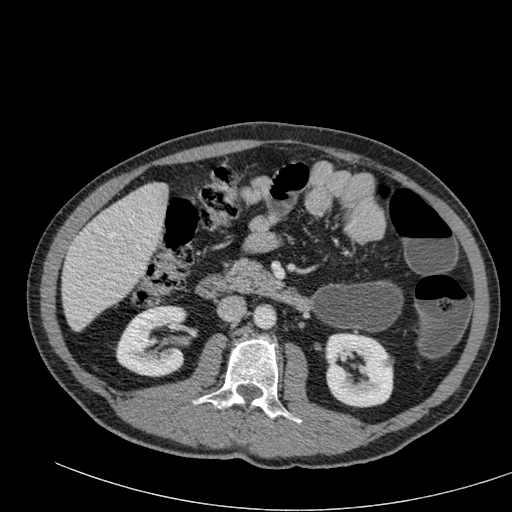

512x512 px | CT scan slice

2 kidney regions appear at [327,334,392,406], [117,306,184,375]. The liver is located at [62,183,167,330].